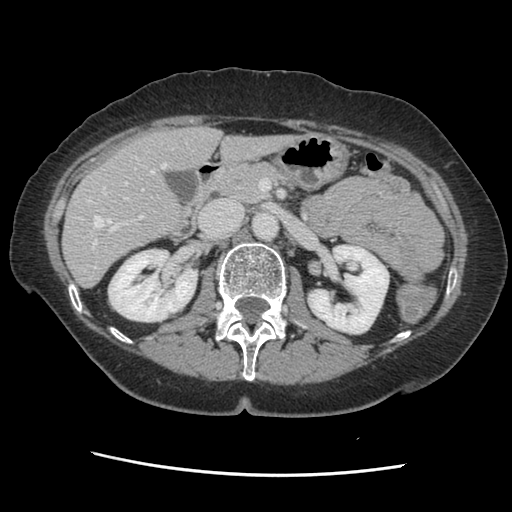
Abdomen. CT image.

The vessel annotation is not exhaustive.
9 hepatic vessel regions are located at <bbox>103, 187, 105, 194</bbox>, <bbox>163, 163, 165, 167</bbox>, <bbox>136, 215, 142, 219</bbox>, <bbox>150, 170, 153, 173</bbox>, <bbox>92, 240, 96, 248</bbox>, <bbox>125, 182, 127, 185</bbox>, <bbox>89, 198, 91, 201</bbox>, <bbox>123, 197, 127, 199</bbox>, <bbox>94, 217, 120, 230</bbox>.